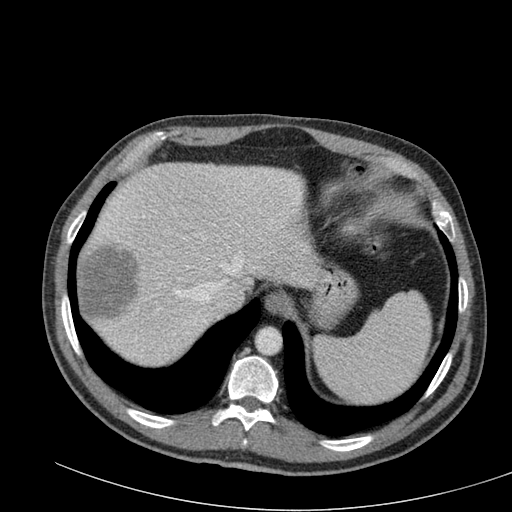

Computed tomography | Liver
Focal liver lesion: {"x1": 76, "y1": 246, "x2": 138, "y2": 317}.
Liver: {"x1": 83, "y1": 163, "x2": 306, "y2": 365}.